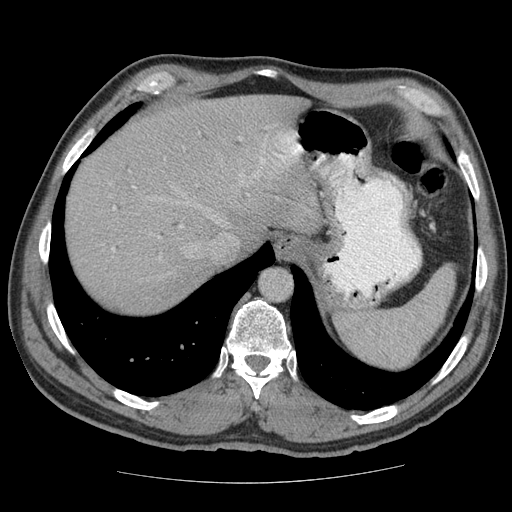

512x512, CT slice
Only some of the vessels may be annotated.
hepatic vessel: [x1=113, y1=207, x2=115, y2=209], [x1=183, y1=231, x2=237, y2=258], [x1=151, y1=198, x2=157, y2=199], [x1=158, y1=237, x2=160, y2=239], [x1=111, y1=247, x2=113, y2=250], [x1=164, y1=199, x2=175, y2=203], [x1=181, y1=196, x2=228, y2=227], [x1=179, y1=226, x2=181, y2=227], [x1=233, y1=171, x2=253, y2=190], [x1=238, y1=138, x2=241, y2=139]